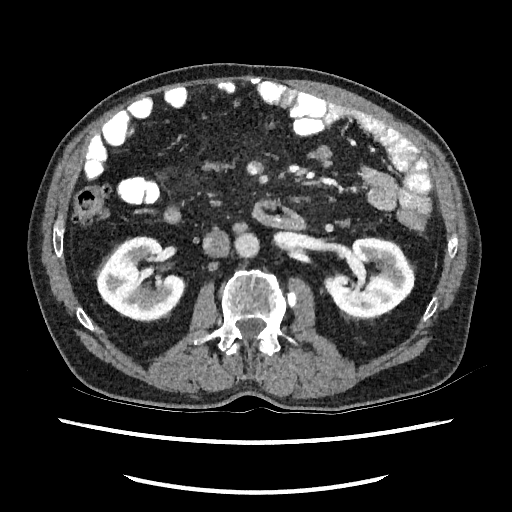 CT image; Image size 512x512

2 kidney regions appear at x1=97 y1=237 x2=184 y2=321, x1=324 y1=238 x2=414 y2=319.